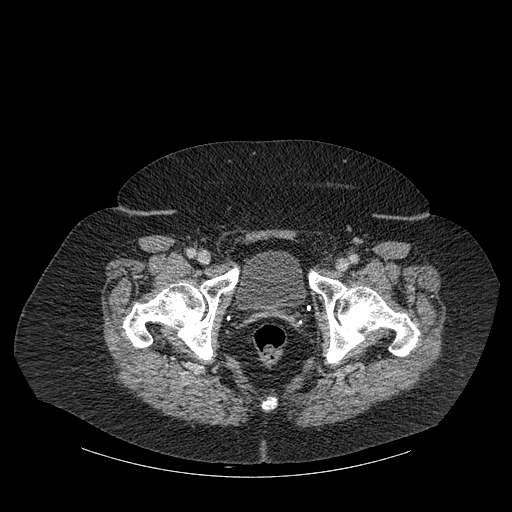
Computed tomography; Lower abdomen; 512x512

Segmented structures:
- urinary bladder: box(234, 250, 307, 321)
- bone: box(262, 398, 275, 408); box(123, 268, 238, 360); box(309, 271, 419, 363)